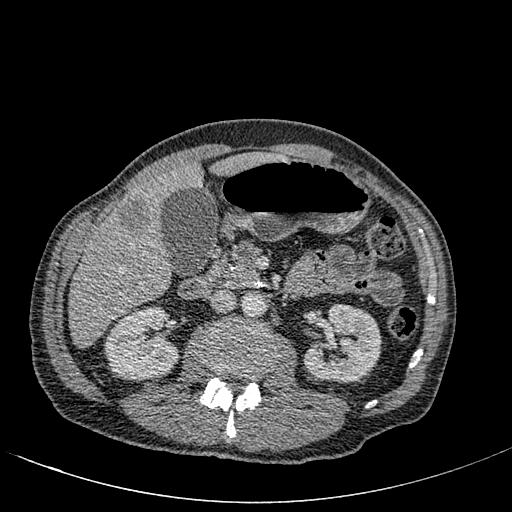 CT slice. Liver.
{"liver": ["[211, 152, 287, 175]", "[70, 161, 202, 348]"], "hepatic_lesion": ["[118, 198, 153, 236]"], "kidney": ["[304, 304, 380, 382]", "[105, 307, 178, 379]"]}